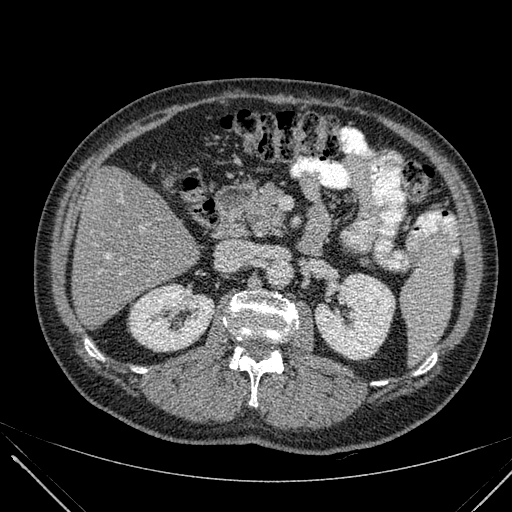
Abdomen | Computed tomography | Image size 512x512
Annotated regions:
* kidney: x1=130, y1=284, x2=213, y2=350; x1=315, y1=274, x2=394, y2=359
* liver: x1=72, y1=167, x2=202, y2=325